CT image

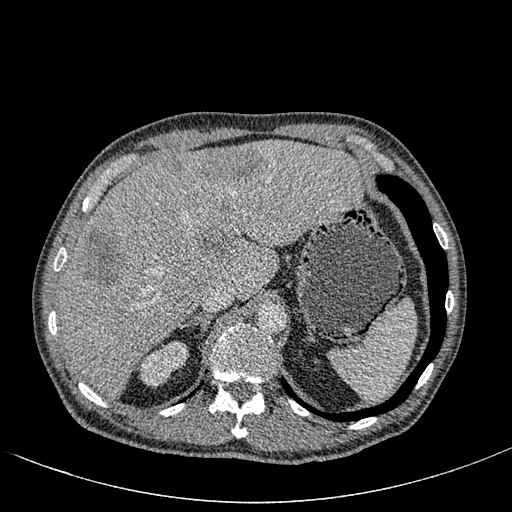 liver: (58, 140, 364, 397) | kidney: (140, 341, 188, 385) | hepatic lesion: (80, 228, 124, 285), (202, 148, 262, 183), (166, 160, 179, 172), (201, 226, 241, 258)